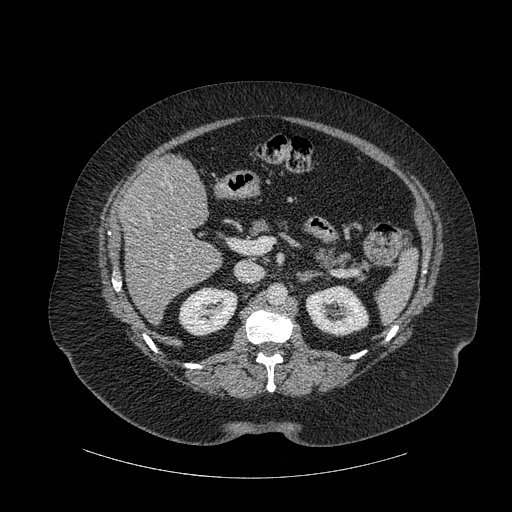

CT. <segmentation>
  <liver><box>120,155,223,323</box></liver>
  <bone><box>112,279,121,290</box>, <box>185,363,201,368</box>, <box>256,353,282,391</box>, <box>143,334,156,352</box>, <box>246,309,292,343</box>, <box>386,326,398,340</box>, <box>350,350,366,358</box></bone>
  <kidney><box>306,286,367,334</box>, <box>179,288,236,334</box></kidney>
</segmentation>